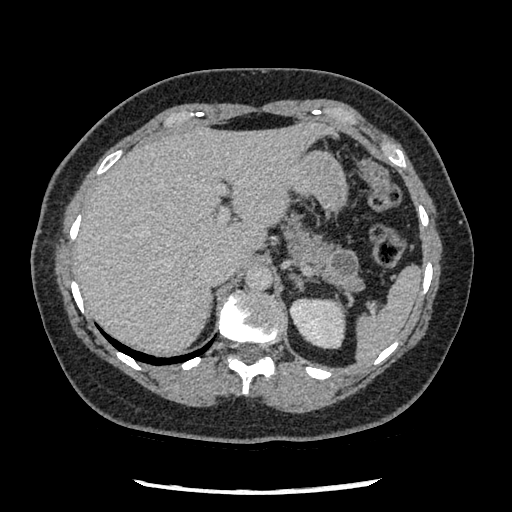

CT.
{"pancreatic_tumor": ["(328, 249, 359, 278)"], "pancreas": ["(283, 212, 362, 290)"]}